Computed tomography; Slice index 117; Image size 512x512 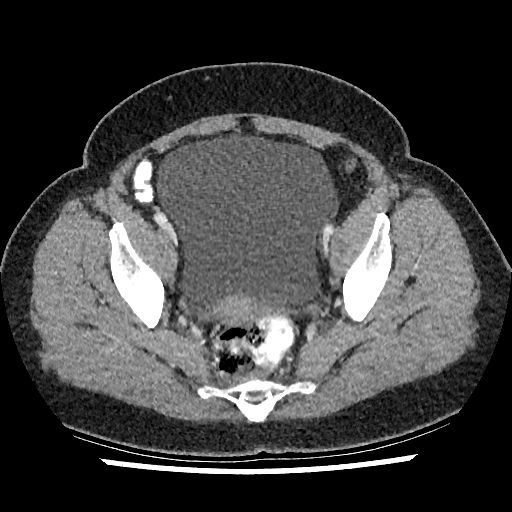 The urinary bladder lies within [156,134,336,318].